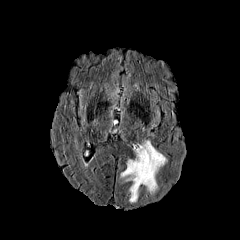
FLAIR MRI.
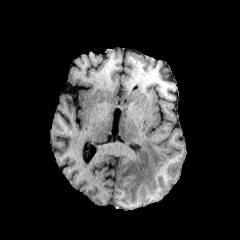
T1-weighted MRI.
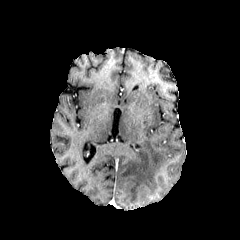
Same slice, post-contrast T1-weighted MR image.
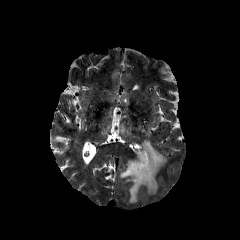
Same slice, T2-weighted magnetic resonance.
Head
Edema at box=[120, 140, 167, 203].